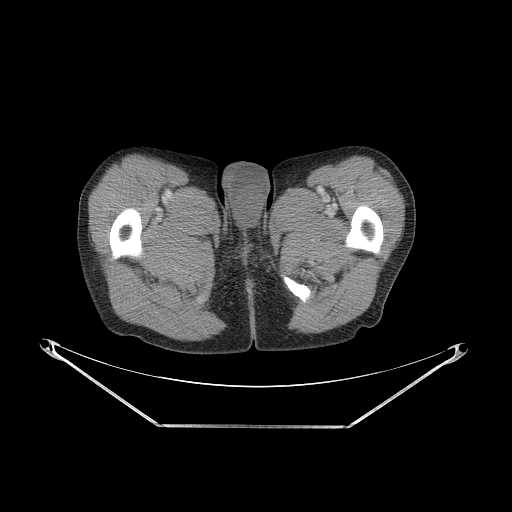 CT. Image size 512x512.
Bone at rect(110, 208, 141, 258); rect(346, 206, 383, 253); rect(284, 277, 309, 301).